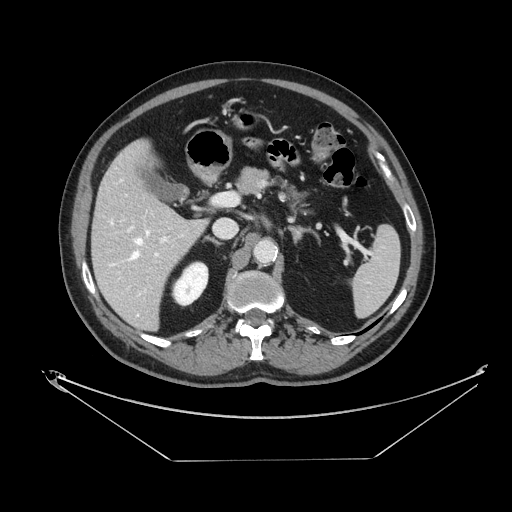
CT scan slice, 512x512 px

Pancreas — (235, 165, 307, 209).
Pancreatic tumor — (259, 180, 269, 187).